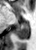 MR. 36x50 px. Posterior hippocampus at 16:23:29:39.